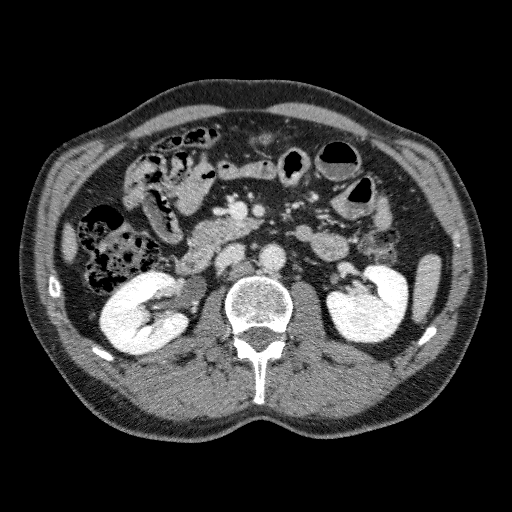
Abdomen. Computed tomography.

{"liver": ["(left=62, top=224, right=76, bottom=259)"], "kidney": ["(left=100, top=272, right=187, bottom=354)", "(left=327, top=266, right=407, bottom=341)"]}